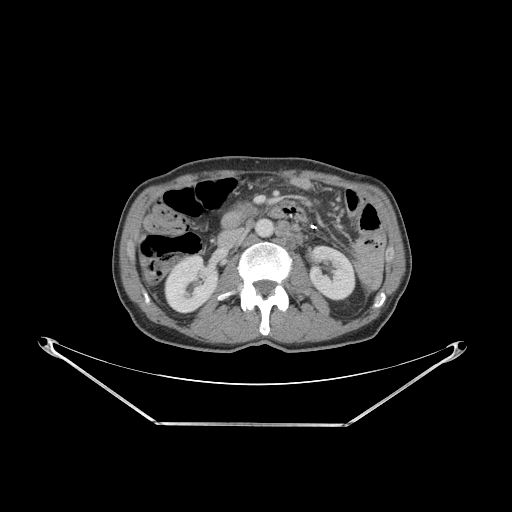 CT image, Abdomen, 512x512
Kidney at region(166, 256, 217, 312); region(311, 247, 353, 298).
Bone at region(375, 294, 384, 306); region(240, 242, 290, 334).